CT image. Chest. 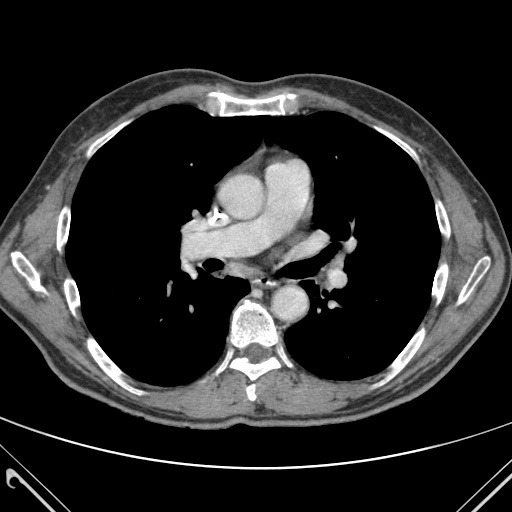 [15/16] bone: {"x1": 209, "y1": 92, "x2": 297, "y2": 115}, {"x1": 217, "y1": 352, "x2": 231, "y2": 373}, {"x1": 64, "y1": 280, "x2": 79, "y2": 313}, {"x1": 436, "y1": 202, "x2": 449, "y2": 236}, {"x1": 57, "y1": 208, "x2": 70, "y2": 249}, {"x1": 375, "y1": 127, "x2": 415, "y2": 155}, {"x1": 231, "y1": 300, "x2": 277, "y2": 347}, {"x1": 88, "y1": 122, "x2": 128, "y2": 154}, {"x1": 88, "y1": 339, "x2": 141, "y2": 394}, {"x1": 388, "y1": 329, "x2": 424, "y2": 378}, {"x1": 432, "y1": 264, "x2": 447, "y2": 302}, {"x1": 458, "y1": 257, "x2": 489, "y2": 303}, {"x1": 11, "y1": 252, "x2": 45, "y2": 292}, {"x1": 230, "y1": 358, "x2": 279, "y2": 379}, {"x1": 246, "y1": 385, "x2": 255, "y2": 400} | lung: {"x1": 66, "y1": 105, "x2": 440, "y2": 385}